Abdomen. Computed tomography. Slice index 255. 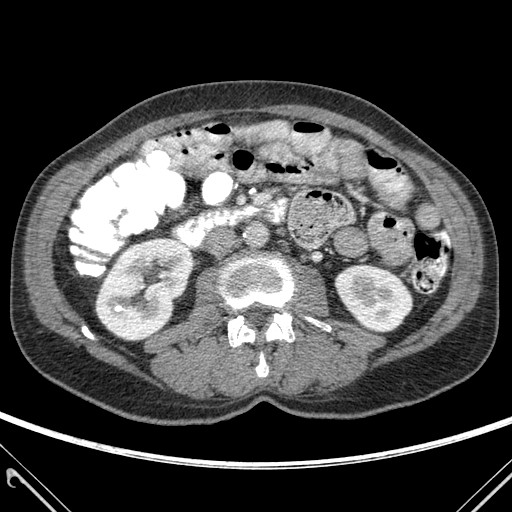
Kidney: <box>336,266,411,330</box>, <box>97,239,187,339</box>.
Bone: <box>220,258,293,310</box>, <box>228,316,254,346</box>, <box>256,353,268,376</box>, <box>82,326,93,338</box>, <box>266,312,294,341</box>, <box>305,317,320,326</box>.